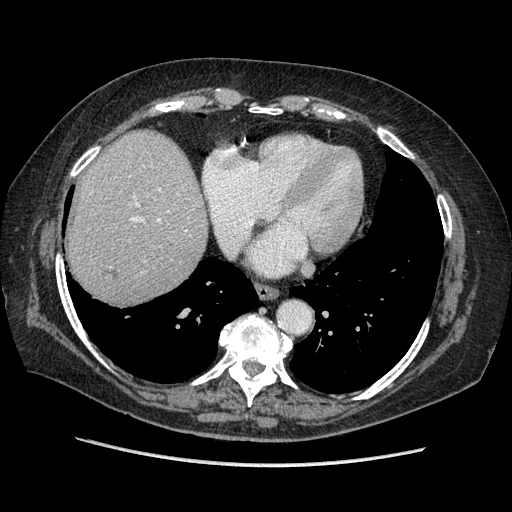

Abdomen | CT
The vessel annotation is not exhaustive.
hepatic_vessel:
  - 132:217:139:220
  - 135:203:138:205